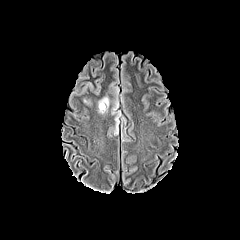
FLAIR MR image.
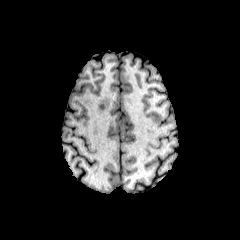
T1-weighted MRI.
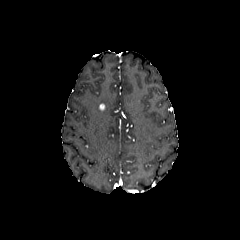
Same slice, post-contrast T1-weighted MR.
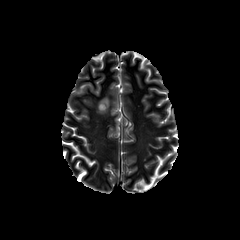
Same slice, T2-weighted MR image.
Annotated regions:
- edema: left=98, top=97, right=109, bottom=113